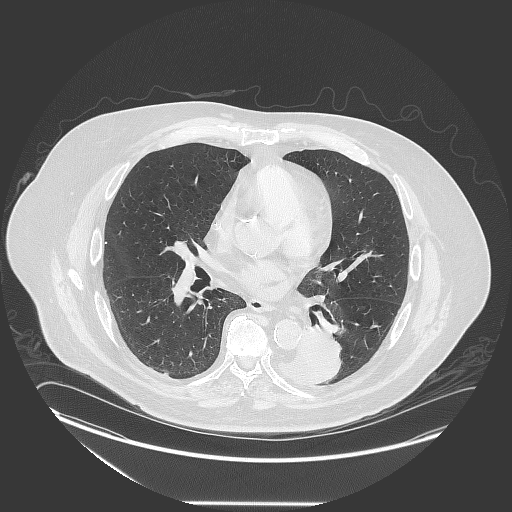

Computed tomography, Lung
The lung tumor appears at 278 325 344 385.